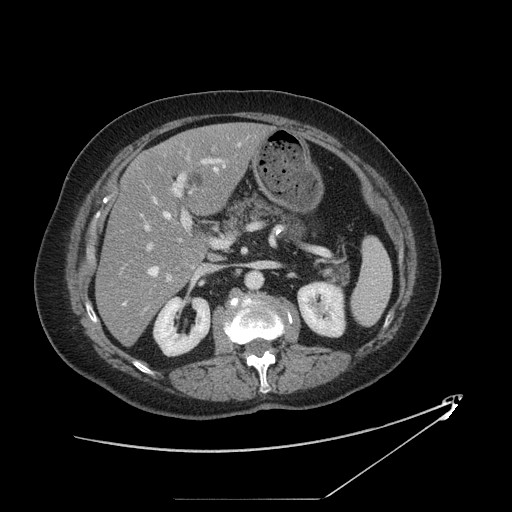 CT scan slice
The pancreas appears at 221:190:308:239.